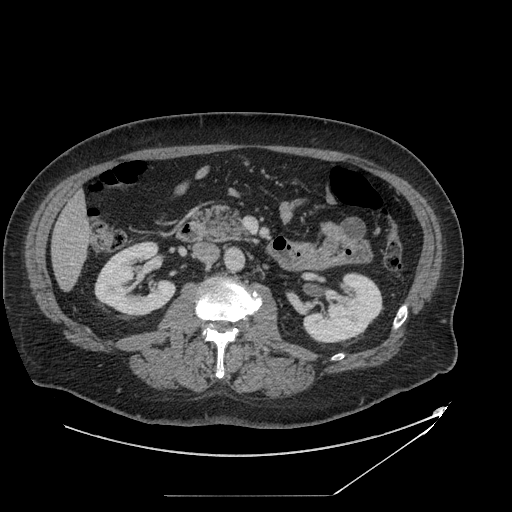

CT slice, 512x512
Findings:
- pancreas: 192,206,249,240